FLAIR MRI.
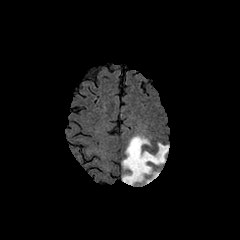
T1-weighted MR.
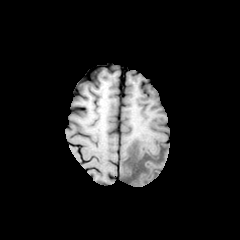
Post-contrast T1-weighted magnetic resonance.
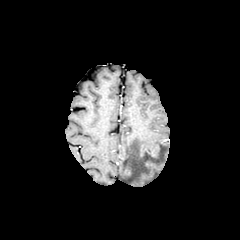
T2-weighted magnetic resonance.
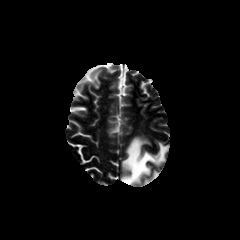
Head.
• edema: (121,136,169,185)